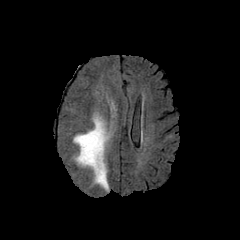
FLAIR MR image.
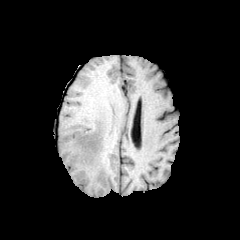
T1-weighted magnetic resonance of the same slice.
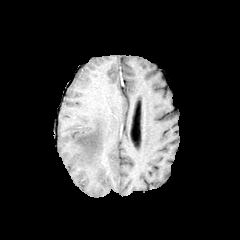
Post-contrast T1-weighted MRI.
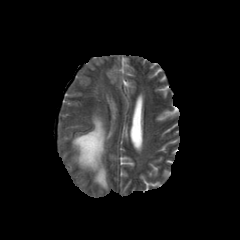
T2-weighted MR.
Head
Findings:
• edema: {"x1": 73, "y1": 113, "x2": 111, "y2": 190}